240x240, Brain
FLAIR MR.
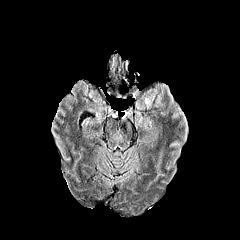
T1-weighted MRI.
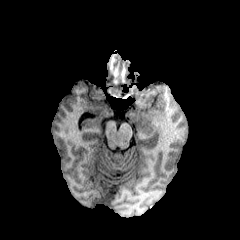
Post-contrast T1-weighted magnetic resonance.
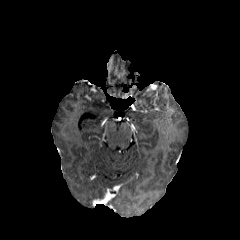
T2-weighted MR image.
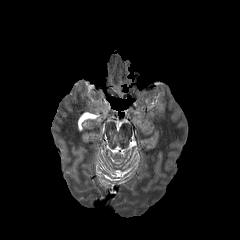
Edema at 144, 94, 154, 108.